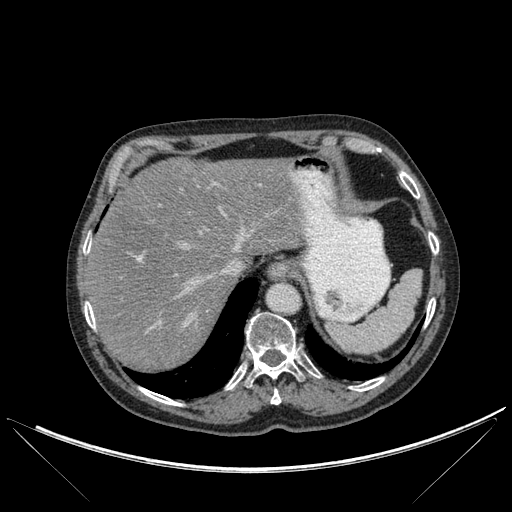

Abdomen. Computed tomography.
• bone: box=[246, 313, 320, 382]; box=[226, 365, 246, 389]; box=[271, 389, 280, 404]; box=[428, 233, 438, 253]; box=[139, 387, 181, 405]; box=[83, 237, 91, 253]; box=[399, 171, 419, 198]; box=[350, 377, 384, 391]; box=[84, 302, 95, 328]; box=[425, 298, 435, 326]
• liver: box=[87, 157, 303, 372]
• lung: box=[305, 324, 420, 379]; box=[126, 278, 257, 398]